FLAIR MR image.
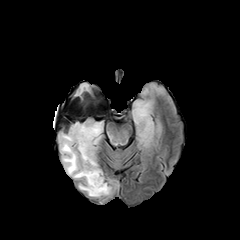
T1-weighted MR image.
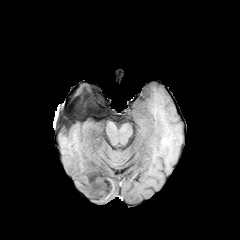
Post-contrast T1-weighted MRI.
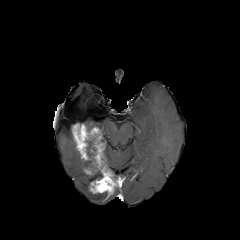
T2-weighted MR.
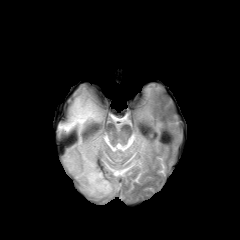
Annotated regions:
* enhancing tumor: [72, 123, 101, 161], [89, 170, 119, 194]
* non-enhancing tumor core: [83, 137, 122, 186]
* edema: [133, 102, 152, 125], [59, 114, 106, 198]